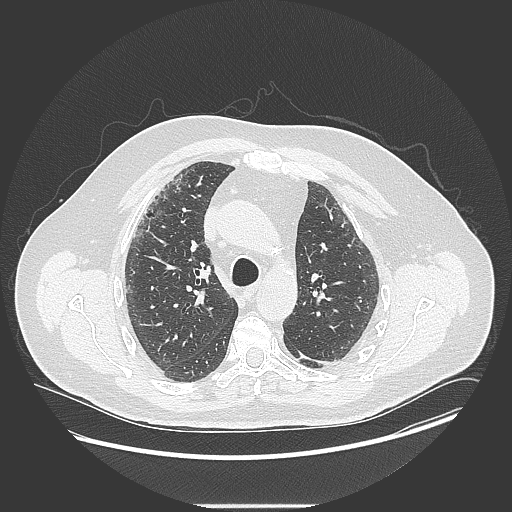 CT
The lung tumor is located at <bbox>293, 349, 311, 361</bbox>.